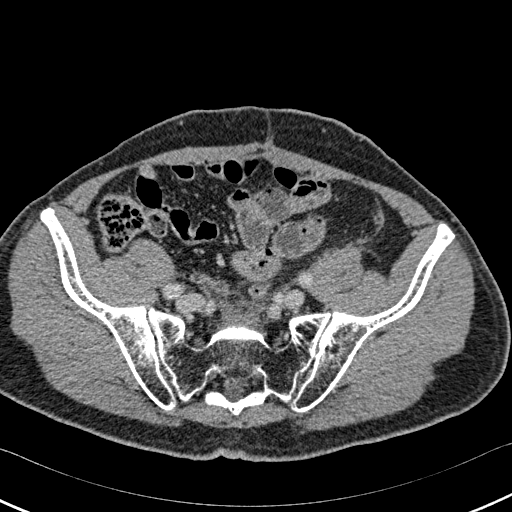 512x512; Computed tomography

bone:
  - <bbox>41, 208, 454, 414</bbox>